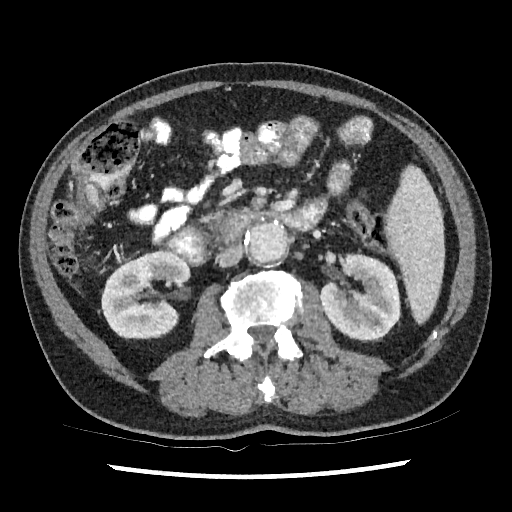

CT

* kidney: (x1=102, y1=251, x2=189, y2=337), (x1=320, y1=255, x2=399, y2=339)